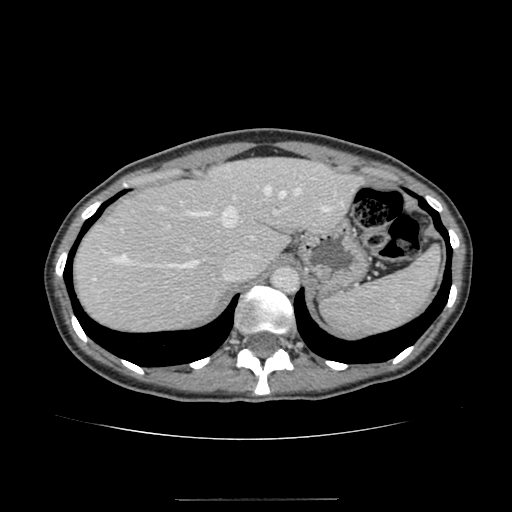
CT slice. 512x512.
- liver: x1=76 y1=157 x2=362 y2=333